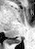

35x49 px. MR image. Hippocampus.

The posterior hippocampus lies within (6,37,21,44).